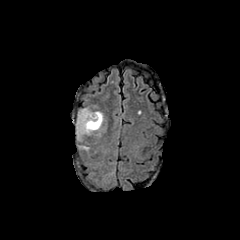
FLAIR MR.
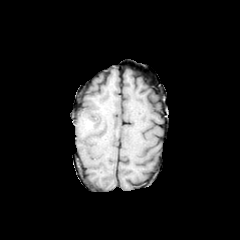
Same slice, T1-weighted MRI.
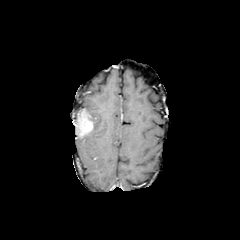
Post-contrast T1-weighted MRI.
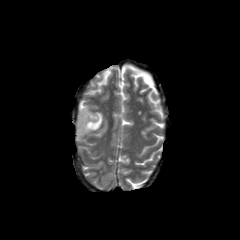
T2-weighted MR.
240x240 px.
Enhancing tumor — 76,109,93,137.
Edema — 79,108,104,140.